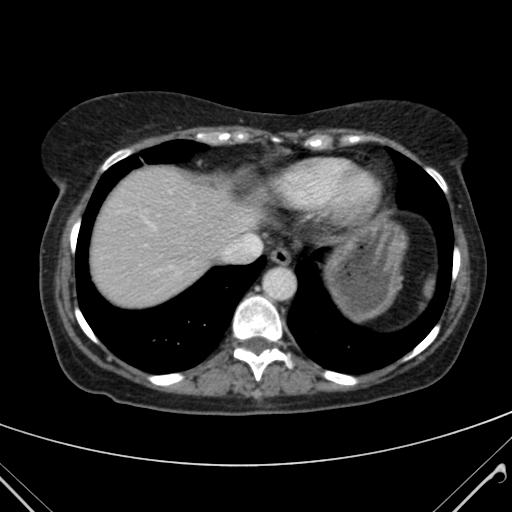
Computed tomography.
Liver = bbox=[90, 166, 252, 307].